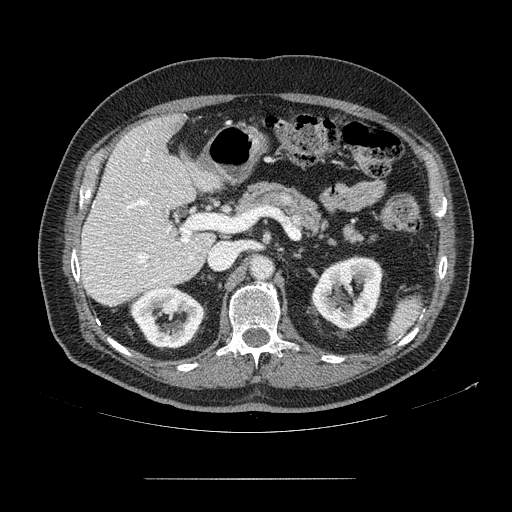 CT image.

{
  "pancreas": [
    "233 181 338 245"
  ]
}